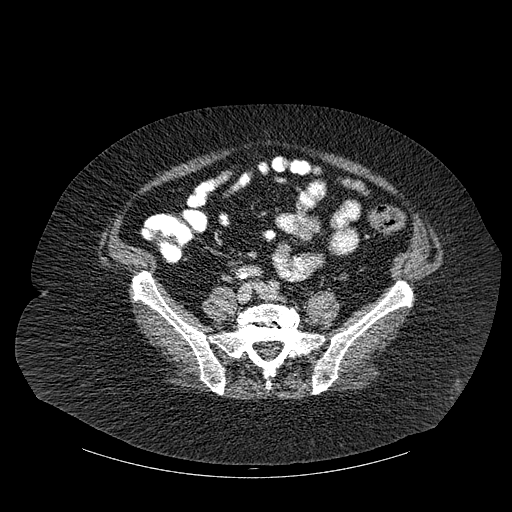 CT slice.

Bone at [312, 281, 412, 394], [132, 271, 324, 394].